Slice index 45; Field of view 240 mm wide, 1.00 mm slice spacing; Head
FLAIR MRI.
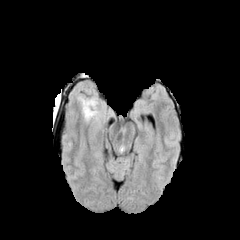
T1-weighted MR image.
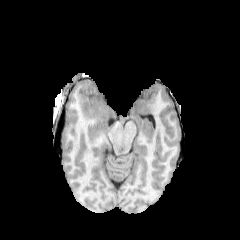
Post-contrast T1-weighted MR.
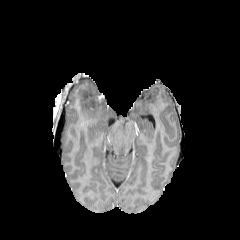
T2-weighted MR image.
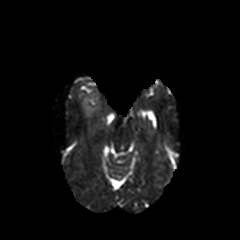
The edema is bounded by <bbox>78, 95, 107, 121</bbox>.